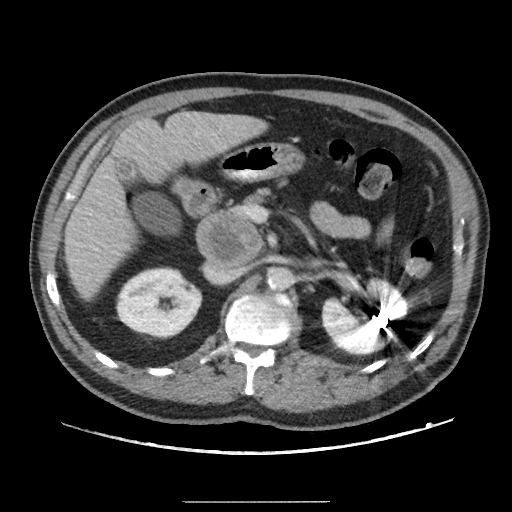

Liver, CT

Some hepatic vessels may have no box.
<segmentation>
  <liver_tumor>region(69, 257, 80, 273)</liver_tumor>
</segmentation>